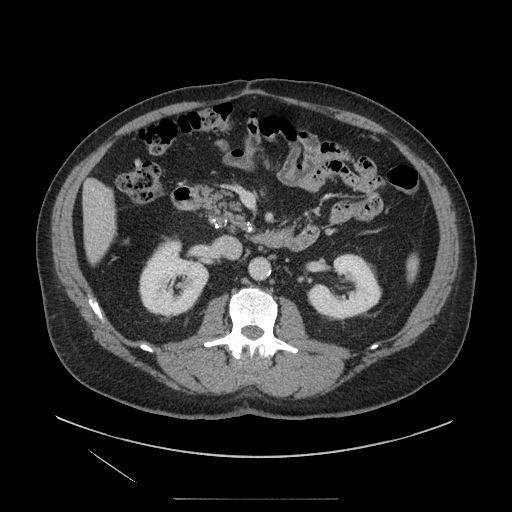 CT scan slice
Pancreas = left=199, top=185, right=250, bottom=233.